Brain
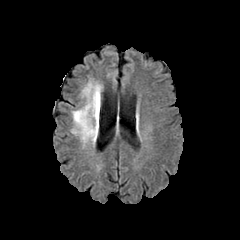
FLAIR MRI.
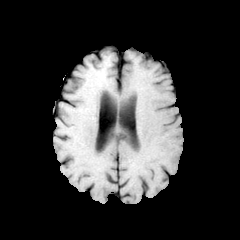
T1-weighted MRI.
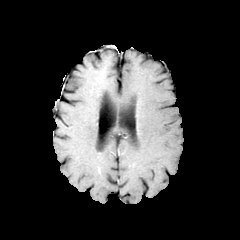
Post-contrast T1-weighted MR.
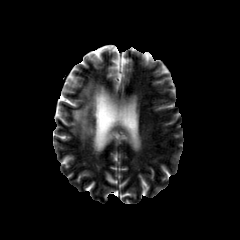
T2-weighted MR.
Edema: region(71, 78, 103, 148).